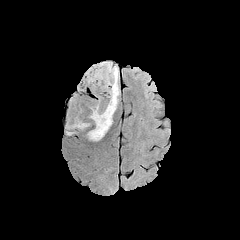
FLAIR MRI.
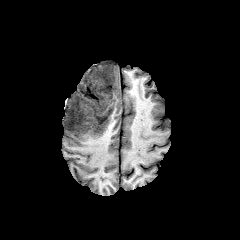
T1-weighted MRI.
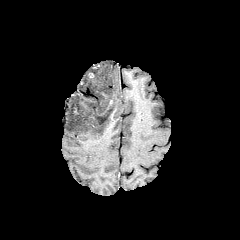
Post-contrast T1-weighted magnetic resonance.
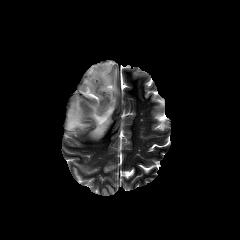
T2-weighted magnetic resonance.
Head
Non-enhancing tumor core — 97 115 107 123, 88 63 111 81.
Edema — 66 62 120 140.